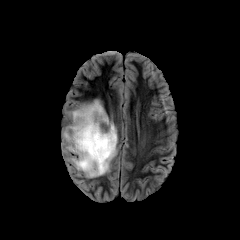
FLAIR MR image.
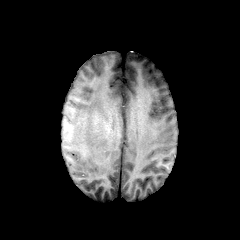
T1-weighted MRI.
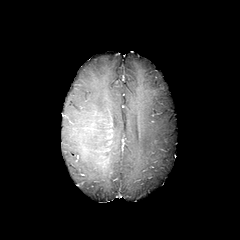
Same slice, post-contrast T1-weighted MRI.
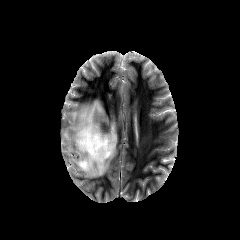
T2-weighted MRI.
Brain.
Findings:
• edema: <bbox>66, 100, 117, 177</bbox>
• non-enhancing tumor core: <bbox>107, 130, 112, 152</bbox>